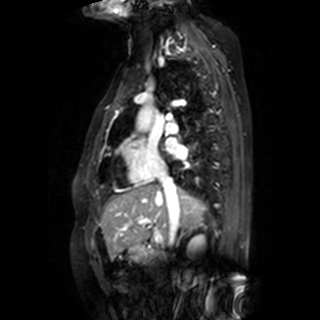
Cardiac; MR image; 320x320 px
Left atrium — 165,138,187,158.